FLAIR MRI.
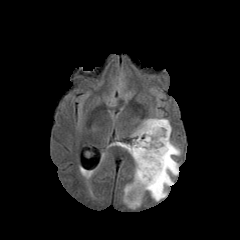
T1-weighted MRI.
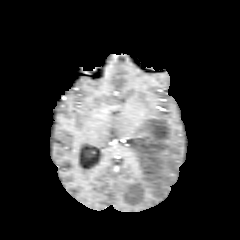
Post-contrast T1-weighted MR.
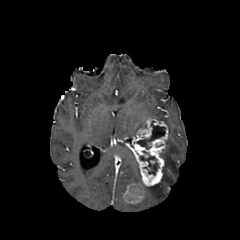
T2-weighted MRI.
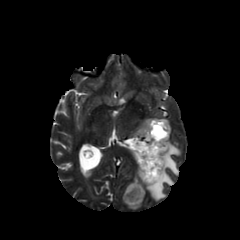
The enhancing tumor is bounded by box=[122, 119, 169, 204]. 2 non-enhancing tumor core regions appear at box=[149, 162, 157, 174]; box=[137, 126, 165, 146]. 3 edema regions are bounded by box=[145, 138, 181, 201]; box=[157, 118, 171, 133]; box=[109, 142, 139, 181].